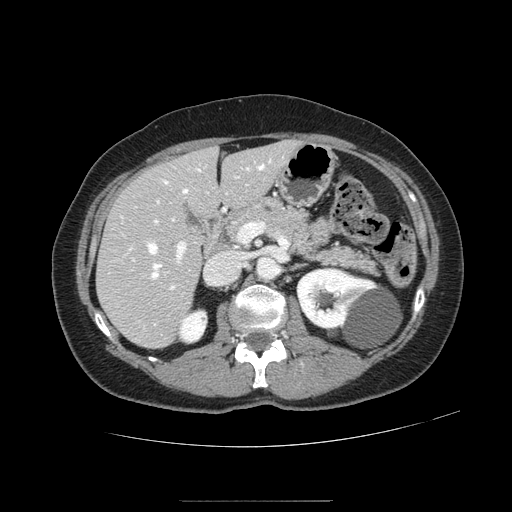

Abdomen, CT slice

pancreas: 205, 196, 379, 276